Computed tomography. Field of view 500 mm wide, 1.50 mm slice spacing. 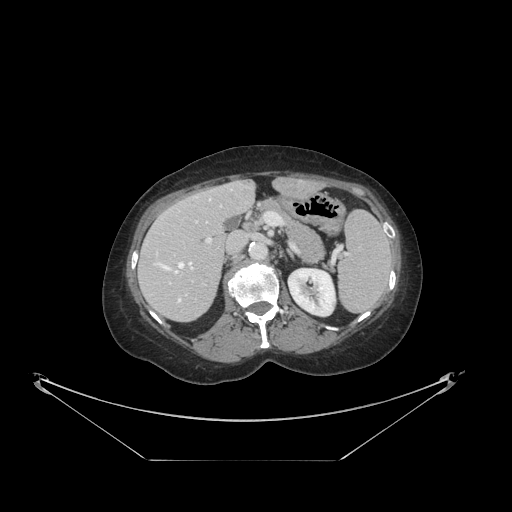

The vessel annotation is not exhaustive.
Hepatic vessel at 189 262 192 269, 206 237 211 242, 174 270 177 273, 178 299 180 302, 178 262 182 267, 264 210 281 224, 155 262 168 269.